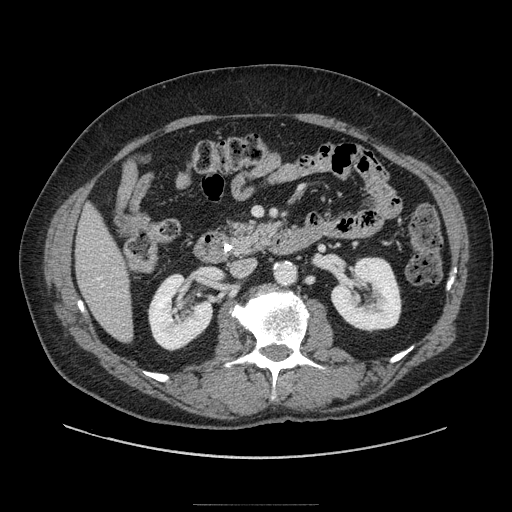

CT scan slice, Image size 512x512, Abdomen
Pancreas: 226 220 279 254.